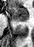 MR image; Hippocampus; 34x47 px

anterior hippocampus: <box>8,7,27,21</box>